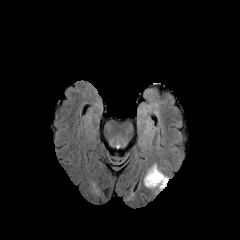
FLAIR MRI.
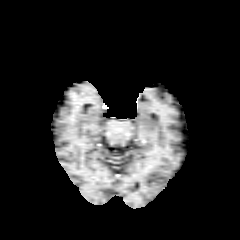
T1-weighted MRI.
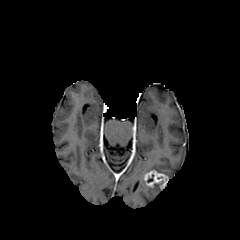
Post-contrast T1-weighted MR.
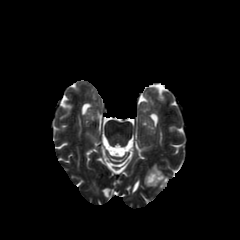
T2-weighted MR.
Head
<segmentation>
  <enhancing_tumor>143:170:168:188</enhancing_tumor>
  <edema>145:162:168:177, 142:175:162:193</edema>
</segmentation>